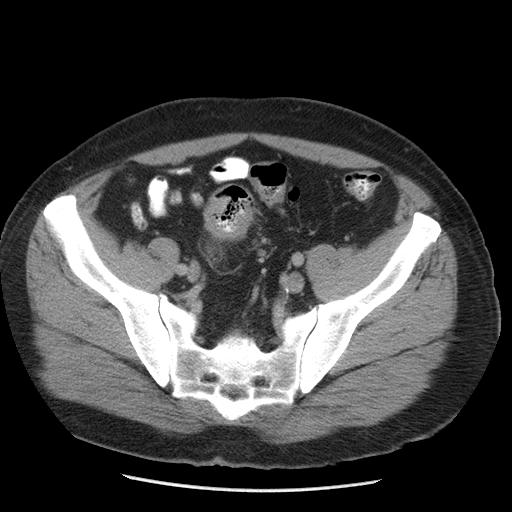 CT slice
colon_tumor:
  - (x1=204, y1=198, x2=252, y2=239)